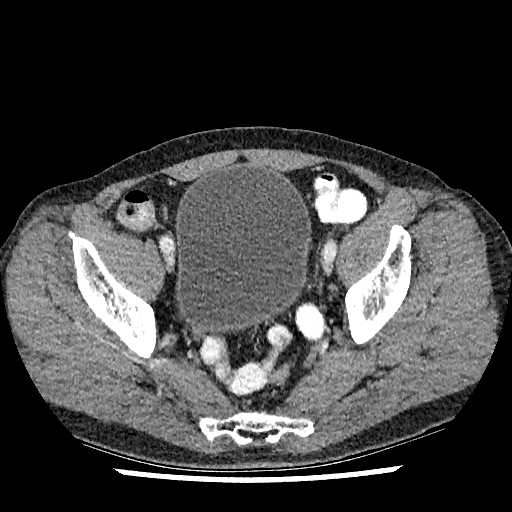

CT image. 512x512 px. Urinary bladder — [176, 166, 309, 333].